Brain
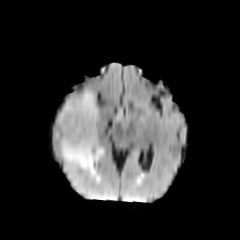
FLAIR magnetic resonance.
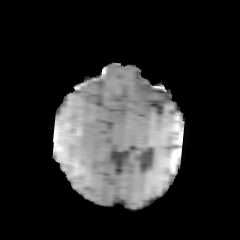
T1-weighted MR.
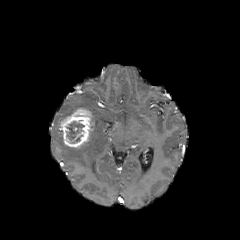
Same slice, post-contrast T1-weighted MR.
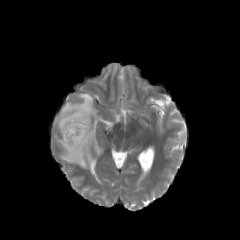
T2-weighted magnetic resonance.
Enhancing tumor: box=[59, 107, 94, 147].
Non-enhancing tumor core: box=[65, 120, 84, 140].
Edema: box=[54, 92, 102, 175].